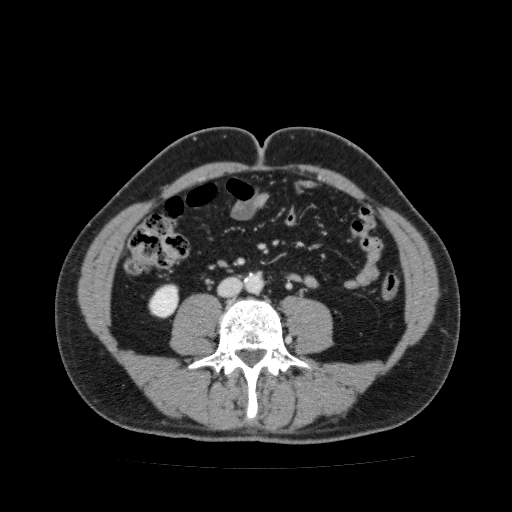

Abdomen, CT image

kidney:
  - [149, 285, 177, 316]